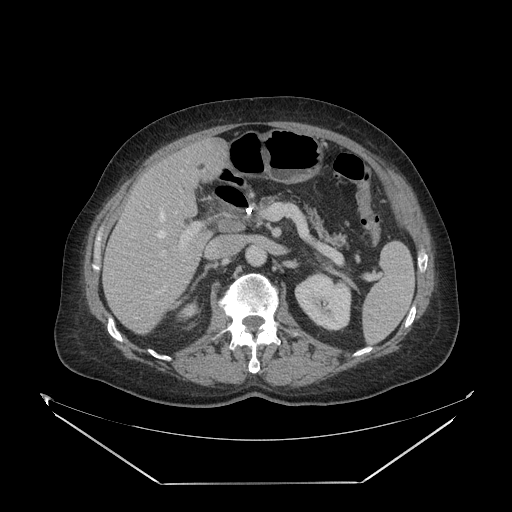

512x512, CT slice
Pancreas: bounding box x1=304, y1=203, x2=350, y2=248; x1=258, y1=195, x2=277, y2=208.